CT. Slice 473/683. 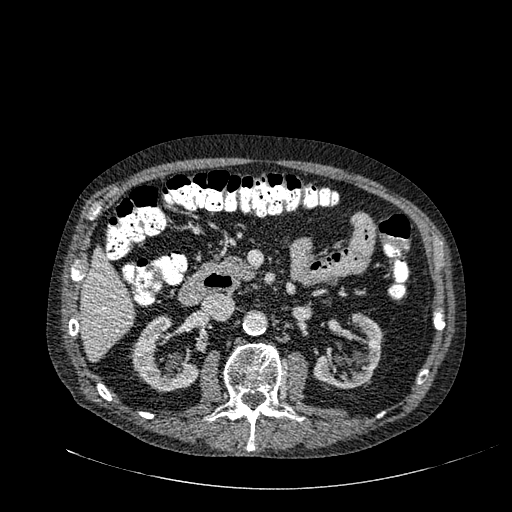
Annotated regions:
• liver: (x1=82, y1=248, x2=134, y2=361)
• kidney: (x1=313, y1=312, x2=382, y2=388), (x1=132, y1=315, x2=199, y2=391)